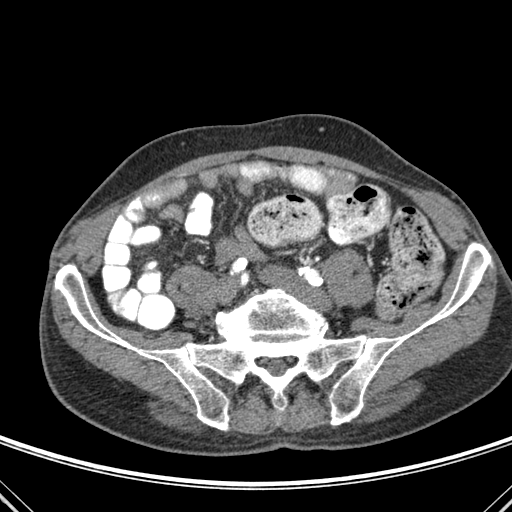 CT scan slice.
{
  "bone": [
    "x1=55, y1=242, x2=491, y2=430"
  ]
}